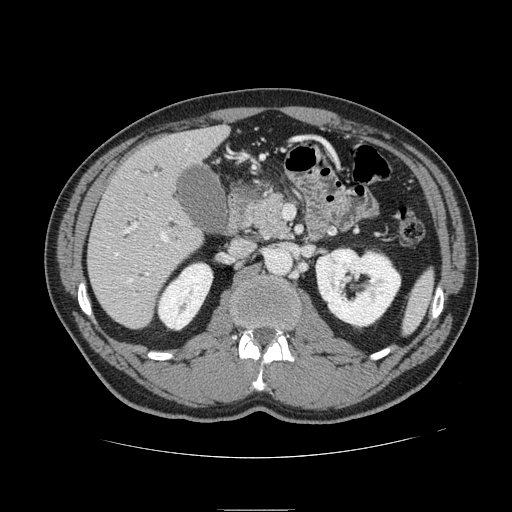 CT slice
The pancreas lies within x1=243 y1=194 x2=289 y2=238. The pancreatic tumor is at x1=255 y1=204 x2=279 y2=238.